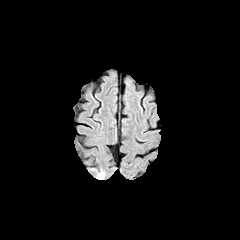
FLAIR magnetic resonance.
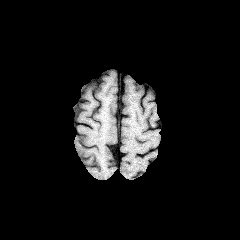
T1-weighted magnetic resonance.
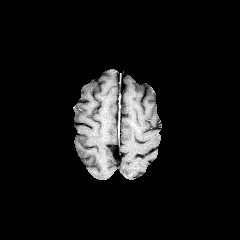
Post-contrast T1-weighted MR image.
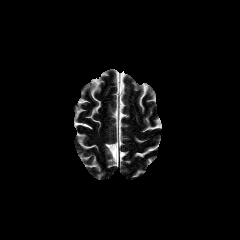
T2-weighted MR image.
Image size 240x240
The edema is located at 97:169:105:178.